FLAIR MR.
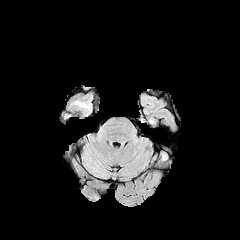
T1-weighted MRI.
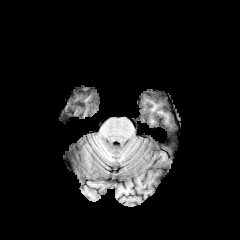
Post-contrast T1-weighted MRI.
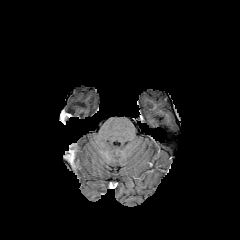
T2-weighted MR image.
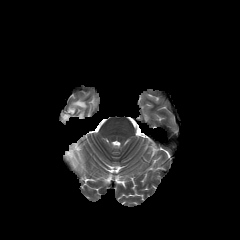
The non-enhancing tumor core is at 65:144:75:160. The edema lies within 73:100:91:109.